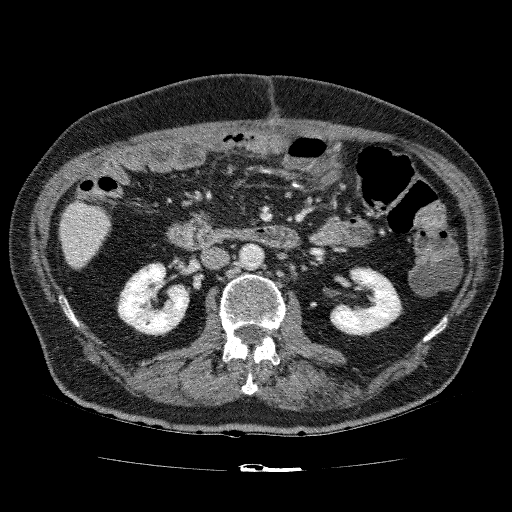
CT scan slice

Annotated regions:
- liver: bbox=[59, 200, 112, 271]
- kidney: bbox=[118, 263, 188, 334]; bbox=[330, 268, 400, 334]